FLAIR magnetic resonance.
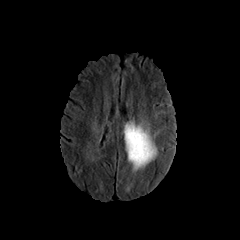
T1-weighted MRI.
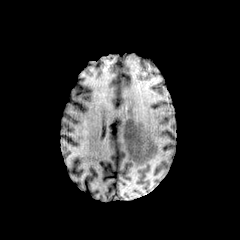
Post-contrast T1-weighted MR.
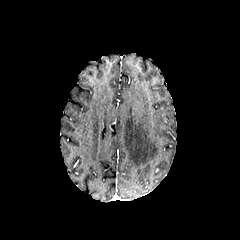
T2-weighted MR image.
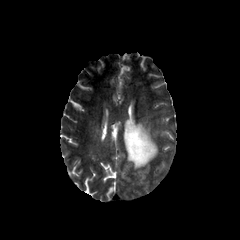
240x240 | Head
Annotated regions:
- edema: [122, 120, 158, 174]